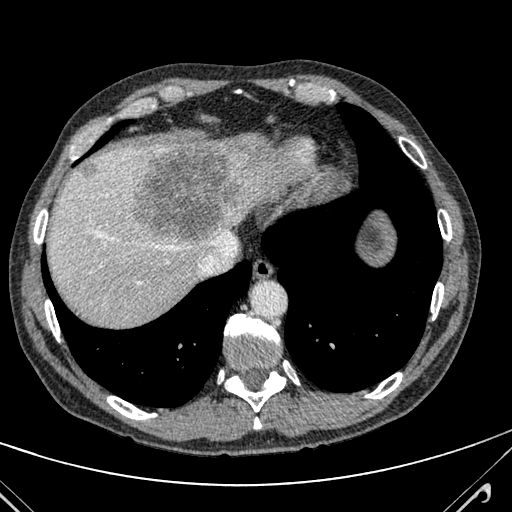
CT slice | 512x512
2 hepatic lesion regions appear at x1=135 y1=142 x2=242 y2=241, x1=80 y1=161 x2=95 y2=176. 2 liver regions appear at x1=48 y1=144 x2=207 y2=324, x1=215 y1=139 x2=275 y2=229.